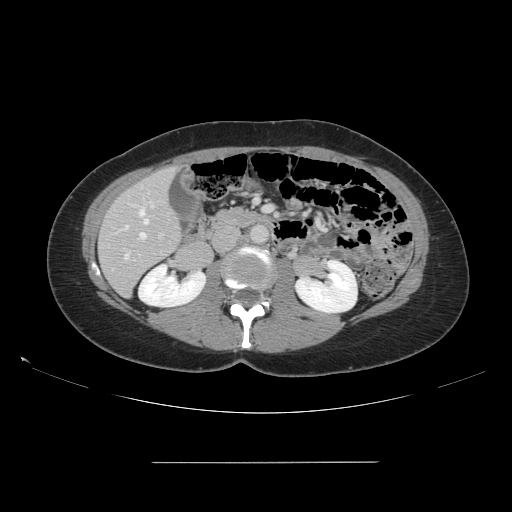

Liver. Computed tomography. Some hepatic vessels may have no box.
hepatic_vessel:
  - l=148, t=201, r=154, b=206
  - l=140, t=207, r=144, b=217
  - l=159, t=234, r=161, b=237
  - l=139, t=233, r=146, b=239
  - l=143, t=218, r=148, b=224
  - l=118, t=225, r=128, b=231
  - l=124, t=249, r=129, b=259